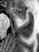 Hippocampus | MR | 39x52 px

The anterior hippocampus appears at (x1=10, y1=7, x2=25, y2=18).